Slice 87 of 104. CT.

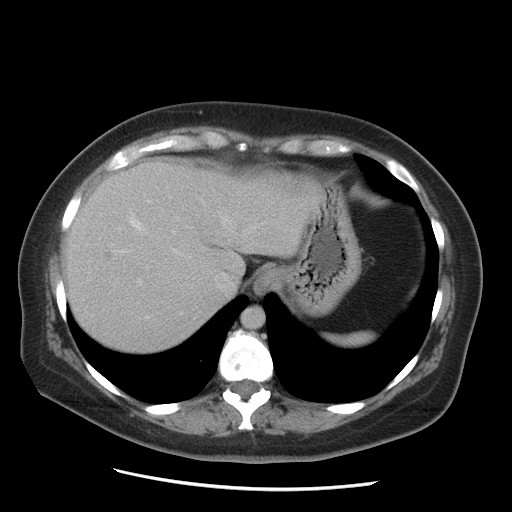 Findings:
- liver: region(65, 161, 310, 351)
- hepatic lesion: region(104, 252, 112, 260)